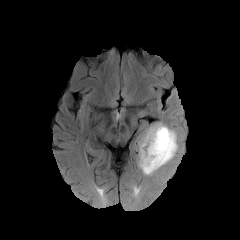
FLAIR MRI.
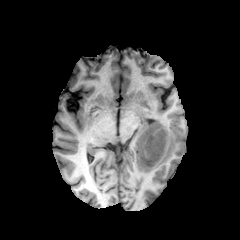
Same slice, T1-weighted magnetic resonance.
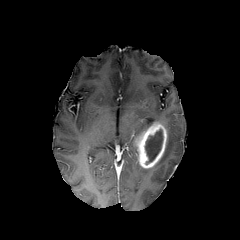
Post-contrast T1-weighted MR image.
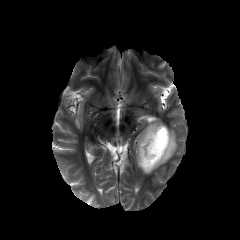
T2-weighted MR.
Brain | Image size 240x240
Non-enhancing tumor core: bounding box x1=145 y1=129 x2=163 y2=164.
Enhancing tumor: bounding box x1=136 y1=122 x2=167 y2=168.
Edema: bounding box x1=142 y1=121 x2=178 y2=175.